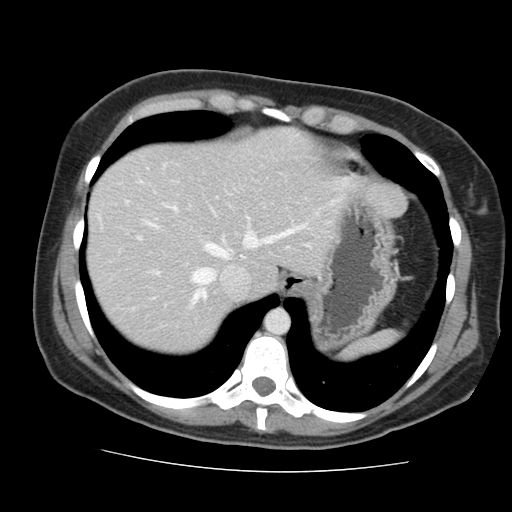
CT scan slice, Liver

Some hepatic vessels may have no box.
4 hepatic vessel regions are bounded by 192, 269, 214, 302; 138, 237, 139, 238; 244, 227, 301, 246; 156, 272, 158, 274.